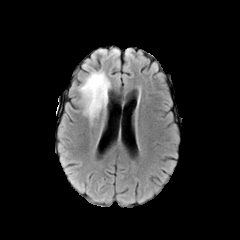
FLAIR MRI.
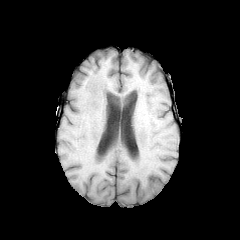
T1-weighted MR image.
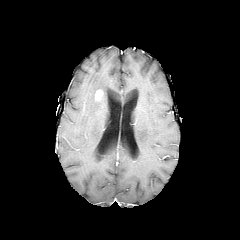
Same slice, post-contrast T1-weighted magnetic resonance.
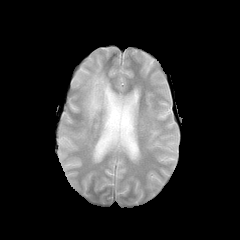
Same slice, T2-weighted magnetic resonance.
240x240.
edema: [x1=78, y1=68, x2=111, y2=123] | enhancing tumor: [x1=95, y1=89, x2=103, y2=100]